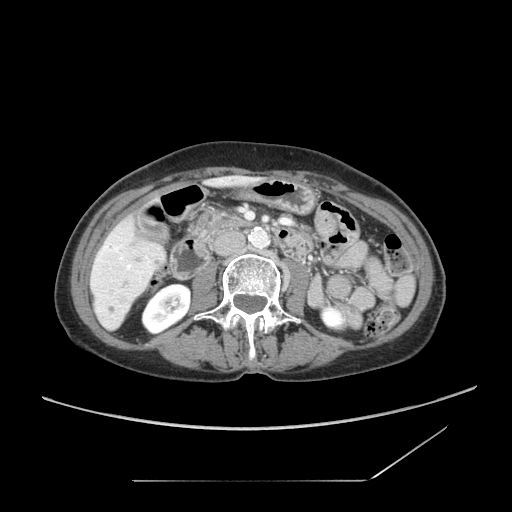

Computed tomography. Abdomen. The pancreatic tumor is at (x1=202, y1=213, x2=225, y2=231). The pancreas is located at (x1=196, y1=213, x2=242, y2=241).